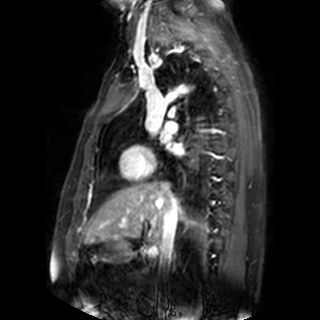

MR. Cardiac.

left_atrium:
  - rect(170, 143, 183, 153)
  - rect(159, 131, 170, 143)